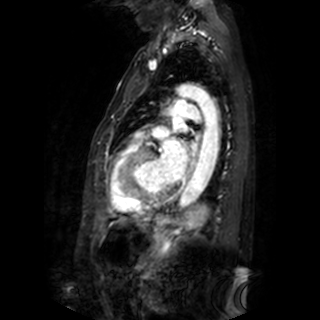 MRI
<segmentation>
  <left_atrium>bbox(158, 140, 187, 182); bbox(173, 117, 183, 130)</left_atrium>
</segmentation>